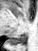
MRI slice
Posterior hippocampus: bounding box region(10, 35, 26, 44).